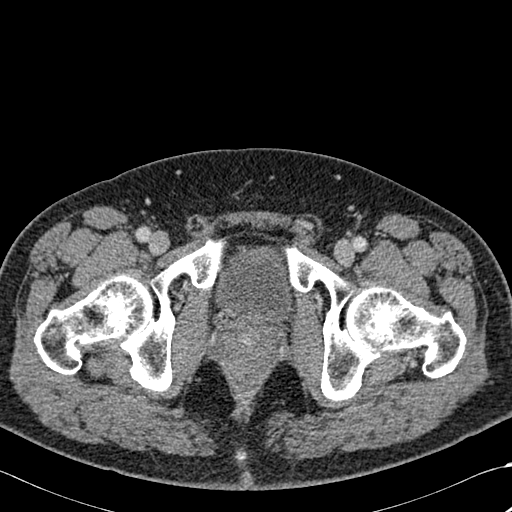
Image size 512x512, CT image
bone:
  - x1=286 y1=248 x2=466 y2=400
  - x1=34 y1=240 x2=222 y2=391